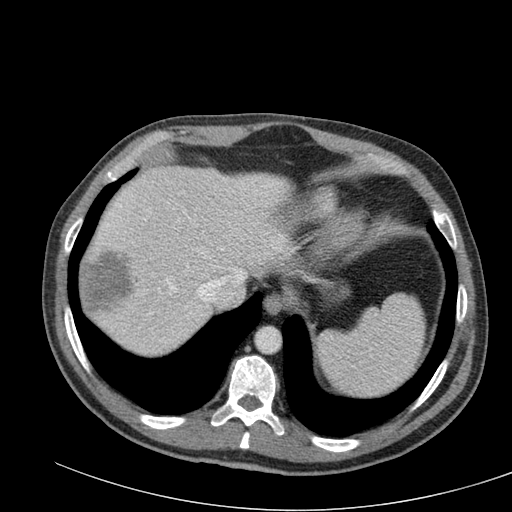 CT | Image size 512x512

The liver is located at l=85, t=166, r=299, b=354. The focal liver lesion lies within l=79, t=250, r=133, b=314.